512x512 | Computed tomography | Slice 558 of 677

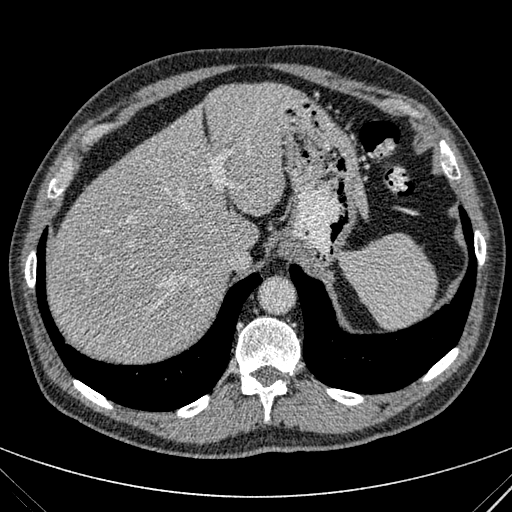

liver:
  - rect(204, 83, 305, 214)
  - rect(352, 177, 366, 217)
  - rect(47, 107, 259, 361)